Slice index 10 | Magnetic resonance 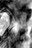 Segmented structures:
- posterior hippocampus: [18, 22, 25, 23]
- anterior hippocampus: [12, 6, 25, 21]